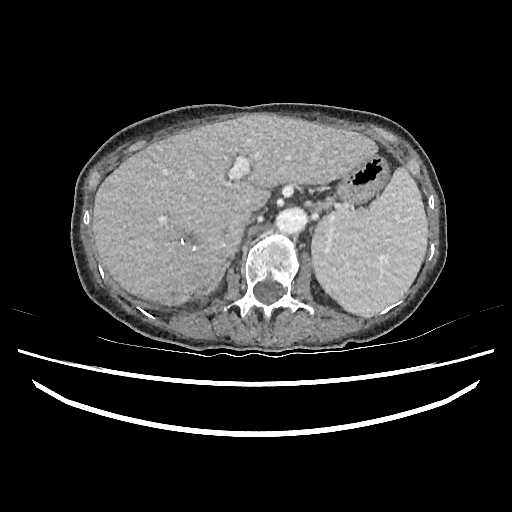 CT image

The liver appears at (93,114,375,303).